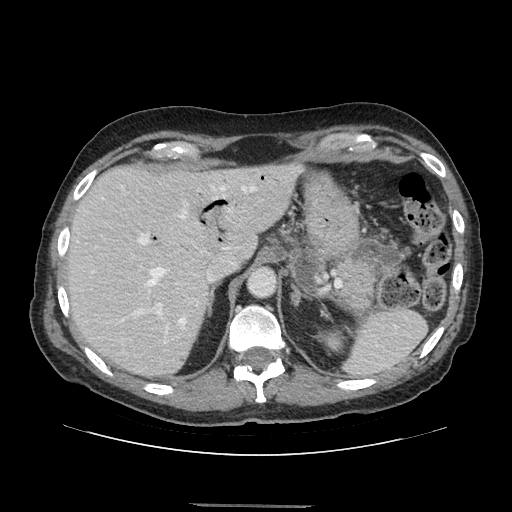

512x512; CT scan slice
pancreas:
  - bbox=[340, 259, 374, 310]